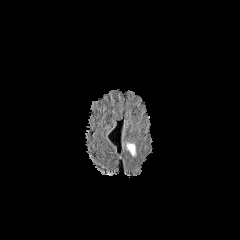
FLAIR magnetic resonance.
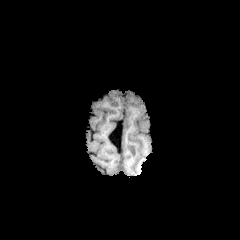
T1-weighted magnetic resonance.
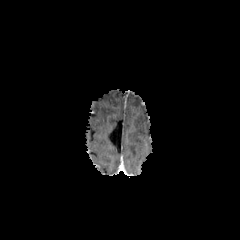
Post-contrast T1-weighted MR.
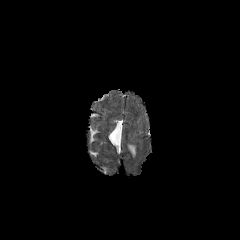
T2-weighted MR image.
The edema is located at x1=127, y1=143, x2=135, y2=155.